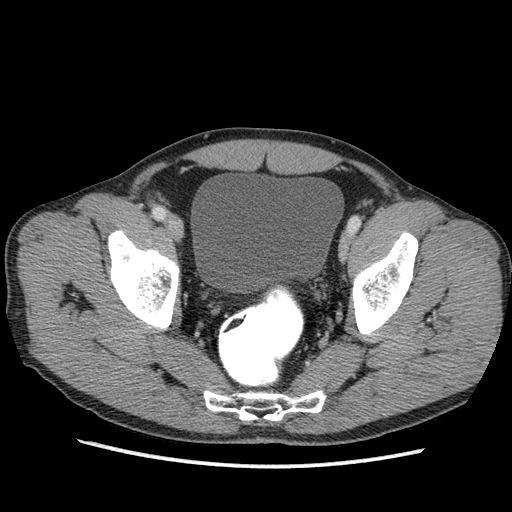
512x512. Lower abdomen. Computed tomography.
The urinary bladder is bounded by left=191, top=171, right=343, bottom=291.